Slice 50/155 | Head
FLAIR magnetic resonance.
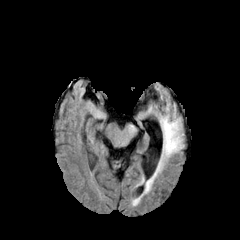
T1-weighted MR image.
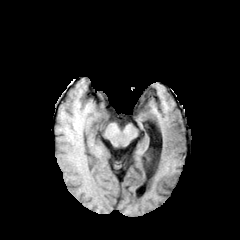
Post-contrast T1-weighted MRI.
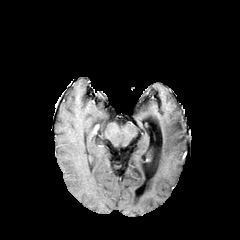
T2-weighted magnetic resonance.
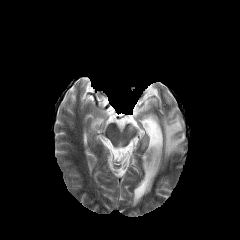
edema: [139, 113, 183, 193], [132, 195, 141, 205]